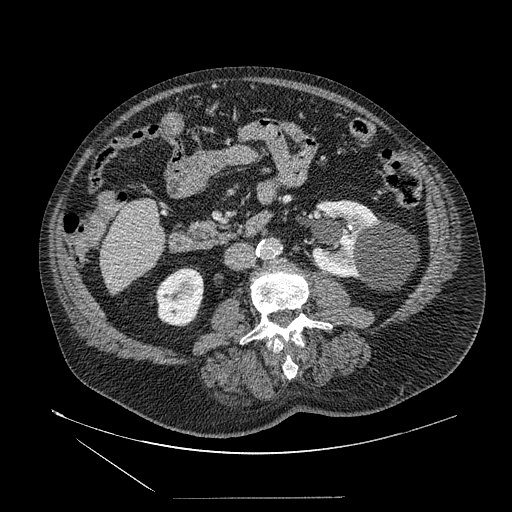
CT slice
<segmentation>
  <pancreas>[186, 218, 222, 244]</pancreas>
</segmentation>